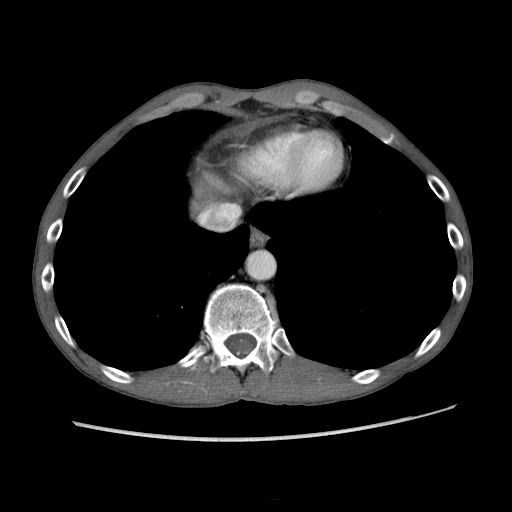

512x512 | CT image

liver: [205,173,246,211]